FLAIR MR.
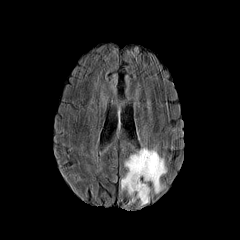
T1-weighted magnetic resonance.
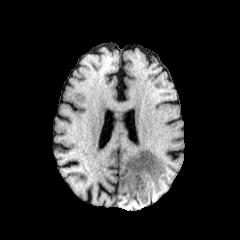
Post-contrast T1-weighted MR.
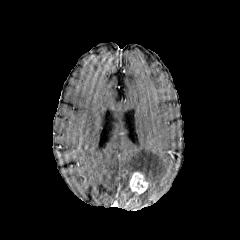
T2-weighted MRI.
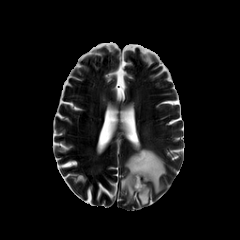
240x240 px
Edema: bounding box [118,148,165,207].
Enhancing tumor: bounding box [129,172,148,195].